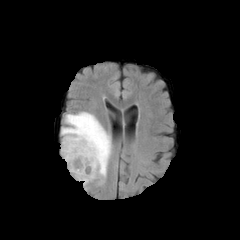
FLAIR MR image.
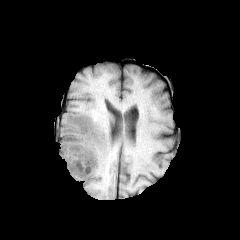
T1-weighted magnetic resonance.
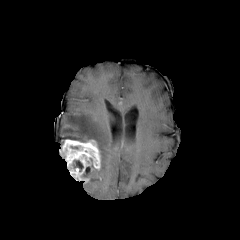
Post-contrast T1-weighted magnetic resonance.
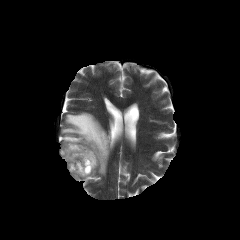
Same slice, T2-weighted MRI.
Head | 240x240 px
- edema: rect(61, 112, 110, 176)
- enhancing tumor: rect(60, 139, 100, 183)